FLAIR MRI.
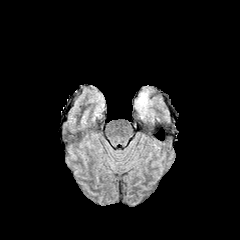
T1-weighted magnetic resonance.
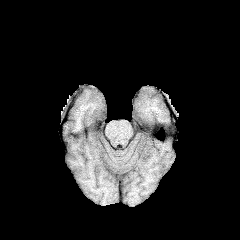
Post-contrast T1-weighted MRI.
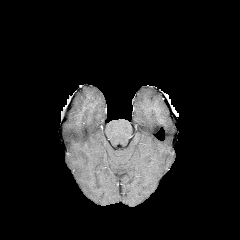
T2-weighted magnetic resonance.
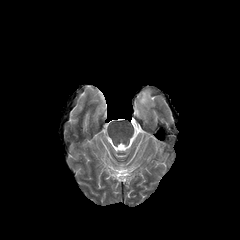
Brain
Annotated regions:
- edema: (left=140, top=95, right=148, bottom=108)